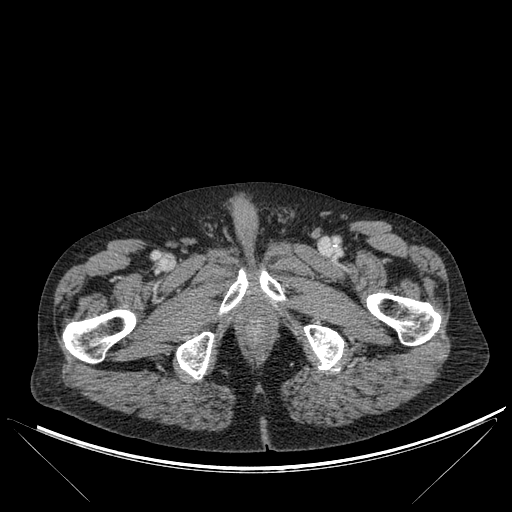

CT slice

{
  "bone": [
    "box(259, 270, 284, 301)",
    "box(366, 293, 441, 345)",
    "box(176, 332, 214, 379)",
    "box(62, 309, 135, 363)",
    "box(219, 270, 248, 314)",
    "box(304, 325, 343, 370)"
  ]
}